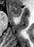 MRI; 34x47 px; Medial temporal lobe
Segmented structures:
- anterior hippocampus: (10,6,21,16)